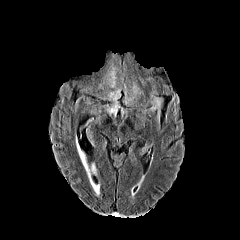
FLAIR MRI.
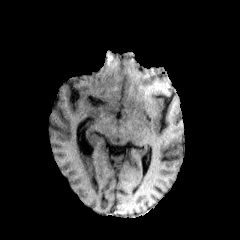
T1-weighted MR image of the same slice.
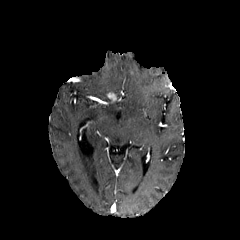
Post-contrast T1-weighted magnetic resonance.
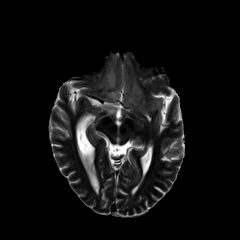
T2-weighted MR.
240x240 px, Head
5 edema regions are located at l=107, t=88, r=121, b=98; l=99, t=69, r=116, b=88; l=147, t=91, r=163, b=121; l=105, t=100, r=119, b=115; l=123, t=81, r=143, b=106.